FLAIR magnetic resonance.
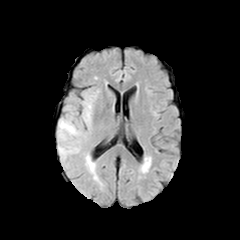
T1-weighted MRI.
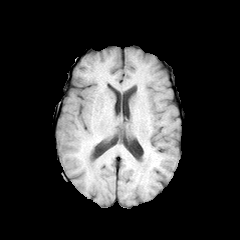
Post-contrast T1-weighted MR.
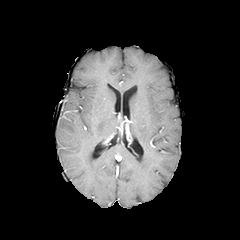
T2-weighted MR.
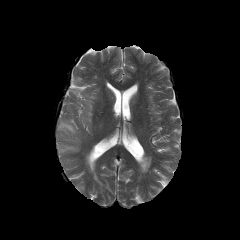
240x240 px. Head.
Edema: bbox=[82, 95, 94, 129]; bbox=[57, 116, 82, 157].